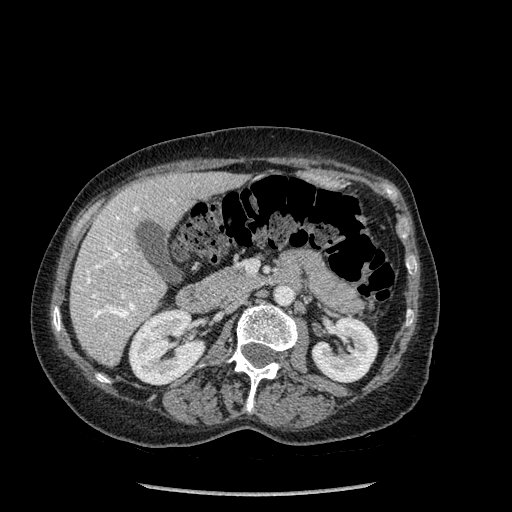
CT slice. Liver. Bone — left=406, top=310, right=413, bottom=325; left=406, top=261, right=416, bottom=274; left=227, top=303, right=297, bottom=412; left=96, top=373, right=109, bottom=382; left=53, top=306, right=60, bottom=331.
Liver — left=70, top=172, right=250, bottom=365.
Kidney — left=129, top=310, right=204, bottom=384; left=312, top=318, right=377, bottom=381.